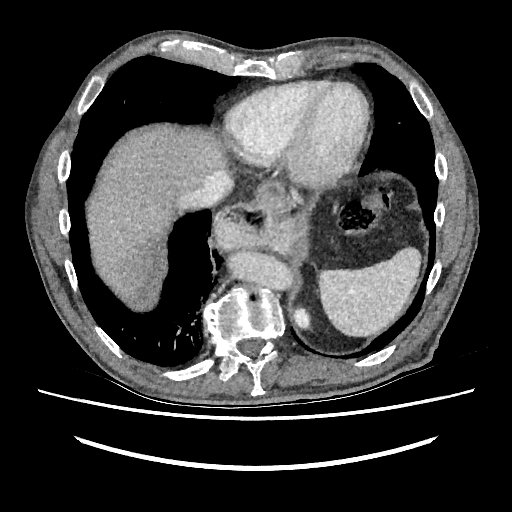
CT image; Abdomen
Liver lesion at 119, 234, 165, 289.
Kidney at 295, 309, 308, 326.
Liver at 87, 127, 230, 299.